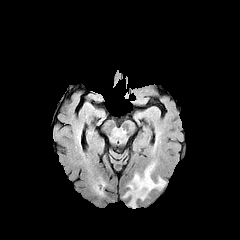
FLAIR magnetic resonance.
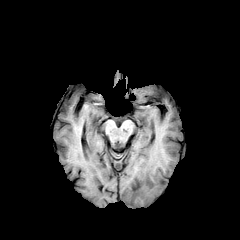
T1-weighted MRI.
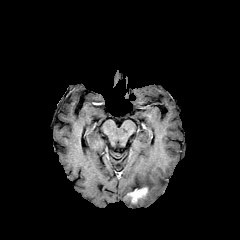
Post-contrast T1-weighted magnetic resonance.
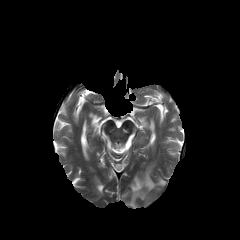
Same slice, T2-weighted MR image.
Image size 240x240
Edema: bounding box (127,162,165,193).
Enhancing tumor: bounding box (124,187,147,203).